Image size 512x512; CT scan slice; Field of view 335x335 mm; Slice 240/565 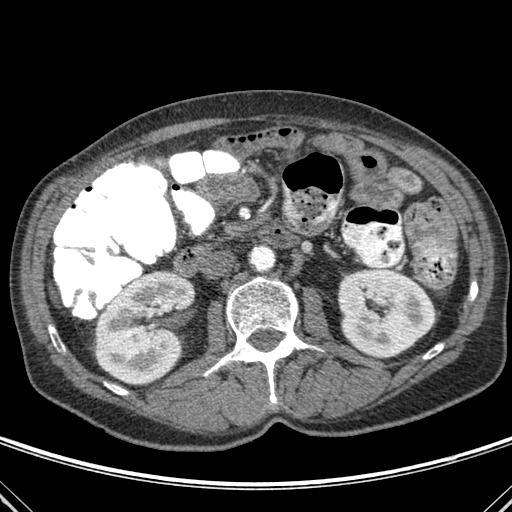 6 bone regions are bounded by bbox=[423, 344, 443, 359]; bbox=[48, 325, 63, 349]; bbox=[240, 208, 249, 218]; bbox=[204, 277, 322, 403]; bbox=[104, 382, 128, 395]; bbox=[470, 282, 477, 300]. 2 kidney regions are located at bbox=[96, 274, 193, 383]; bbox=[339, 270, 434, 356].